240x240 px. Slice 103/155.
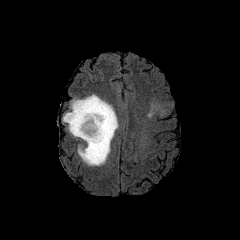
FLAIR magnetic resonance.
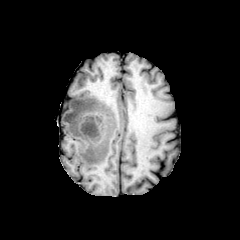
Same slice, T1-weighted MR.
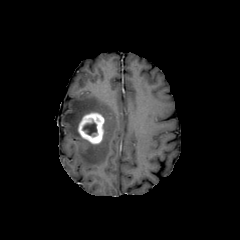
Post-contrast T1-weighted magnetic resonance of the same slice.
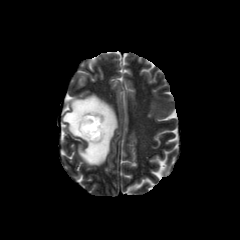
T2-weighted MR image.
The non-enhancing tumor core lies within 83:123:96:134. The edema lies within 62:94:118:166. The enhancing tumor is bounded by 78:112:105:143.